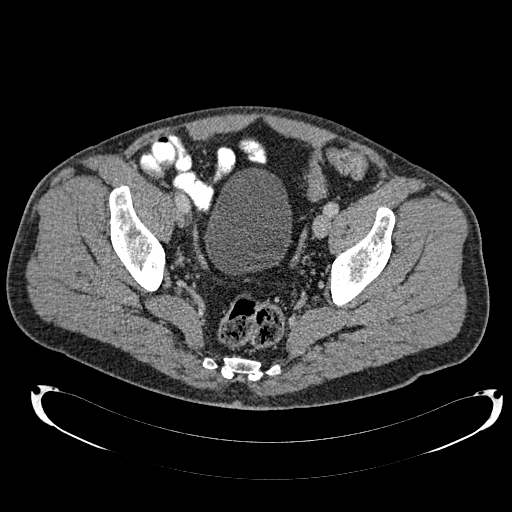 Pelvis, 512x512 px, CT image
Segmented structures:
- urinary bladder: left=204, top=167, right=291, bottom=274